240x240. Head.
FLAIR MRI.
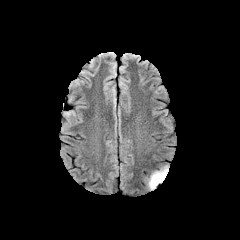
T1-weighted MRI.
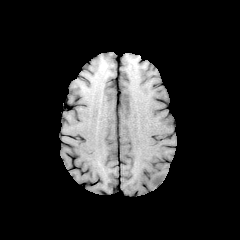
Post-contrast T1-weighted MR.
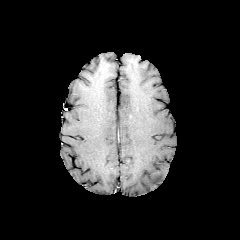
T2-weighted magnetic resonance.
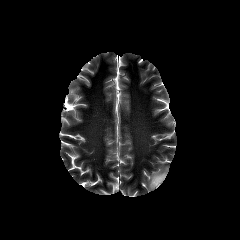
edema: 146:164:169:188